Image size 35x47, Hippocampus, MR, Image width 35 mm
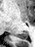 The posterior hippocampus is at [16,31,28,39].